MR. Hippocampus.

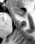
The anterior hippocampus is bounded by [11,7,24,16].